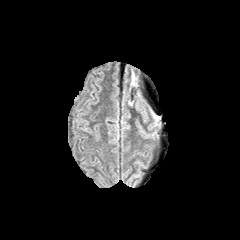
FLAIR MR image.
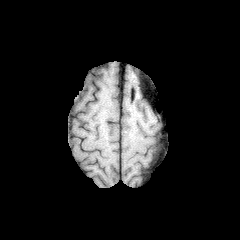
T1-weighted MR.
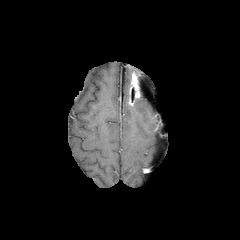
Post-contrast T1-weighted MRI.
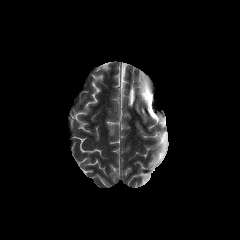
T2-weighted MR image of the same slice.
Head
Enhancing tumor — x1=130 y1=76 x2=139 y2=95.